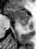 Hippocampus. MR.
Posterior hippocampus at 18, 21, 27, 27.
Anterior hippocampus at 7, 8, 29, 20.